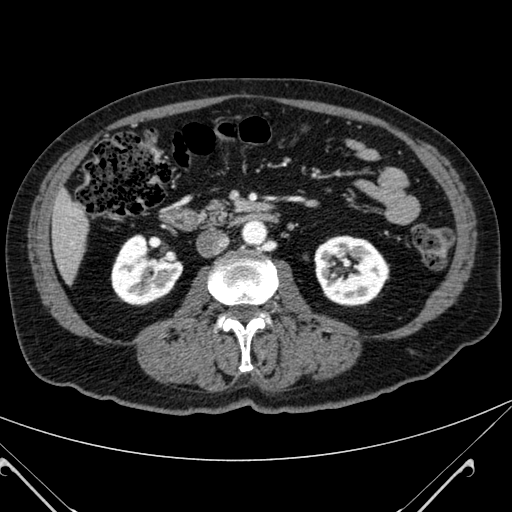

Abdomen. CT image. {"kidney": ["(315, 237, 387, 304)", "(165, 253, 174, 260)", "(112, 236, 181, 303)"], "liver": ["(51, 197, 87, 282)"]}